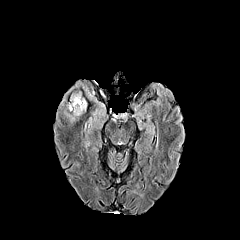
FLAIR MR.
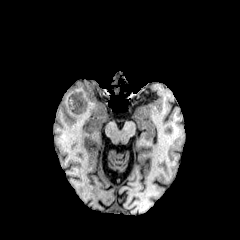
T1-weighted MRI of the same slice.
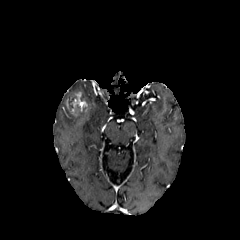
Post-contrast T1-weighted MR.
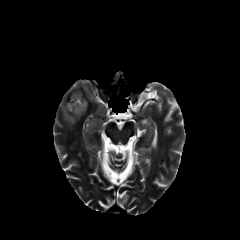
T2-weighted MR image.
Head
The edema is located at (64,110,85,122). The enhancing tumor is located at (66,91,87,114).